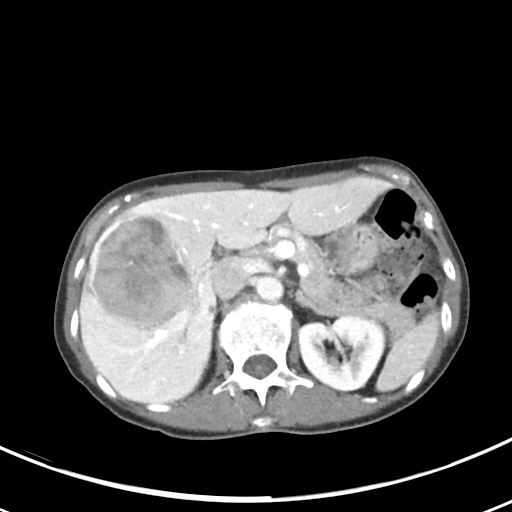 CT image
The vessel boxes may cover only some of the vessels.
Segmented structures:
* liver tumor: x1=91 y1=211 x2=201 y2=333
* hepatic vessel: x1=157 y1=332 x2=165 y2=337, x1=245 y1=222 x2=247 y2=224